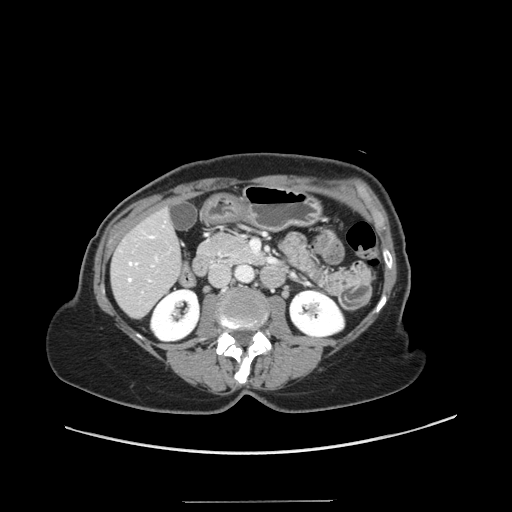

Computed tomography. Image size 512x512.
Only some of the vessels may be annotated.
3 hepatic vessel regions are located at 129 278 130 280, 150 236 152 237, 130 262 137 264.